Field of view 240 mm wide, 1.00 mm slice spacing
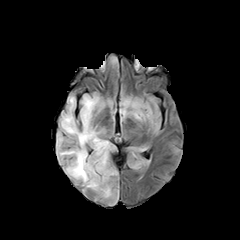
FLAIR MRI.
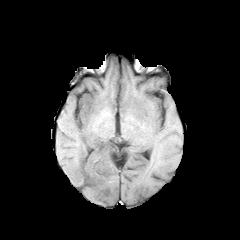
Same slice, T1-weighted MR.
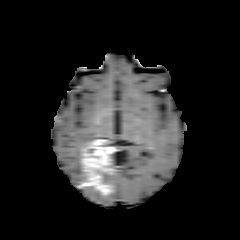
Post-contrast T1-weighted MR.
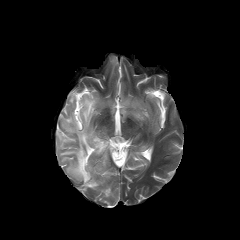
T2-weighted MRI.
Findings:
- non-enhancing tumor core: [80, 142, 113, 195]
- enhancing tumor: [87, 139, 115, 167], [80, 150, 98, 187]
- edema: [103, 170, 115, 181], [56, 92, 100, 183], [132, 110, 145, 119]